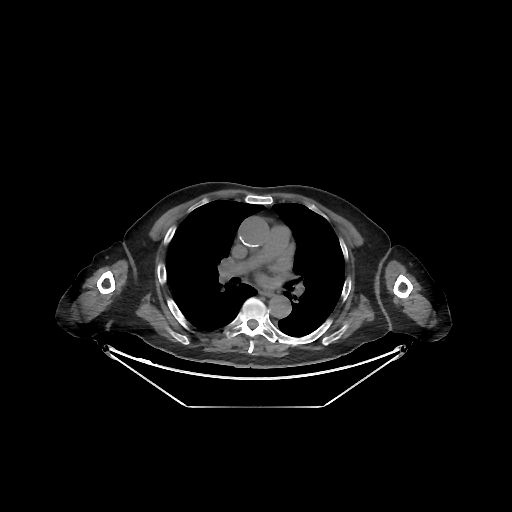
CT scan slice
The lung is at [x1=165, y1=200, x2=344, y2=336]. 10 bone regions are bounded by [x1=167, y1=300, x2=186, y2=327], [x1=393, y1=275, x2=412, y2=298], [x1=97, y1=271, x2=114, y2=293], [x1=322, y1=326, x2=346, y2=344], [x1=165, y1=231, x2=173, y2=242], [x1=171, y1=332, x2=188, y2=344], [x1=231, y1=298, x2=331, y2=352], [x1=245, y1=195, x2=272, y2=203], [x1=157, y1=265, x2=165, y2=282], [x1=342, y1=281, x2=350, y2=300].